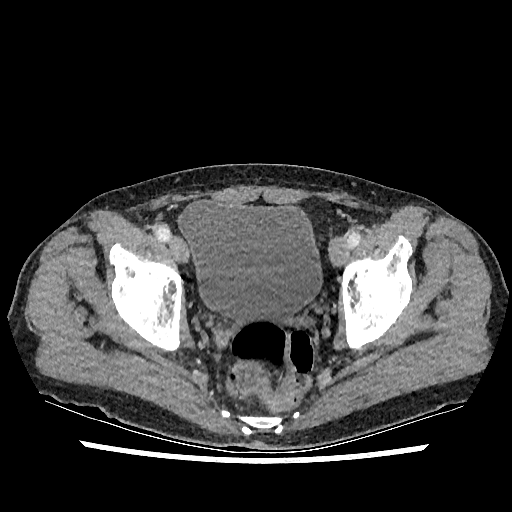

CT image. 512x512. The urinary bladder is at (left=179, top=199, right=322, bottom=333).